FLAIR magnetic resonance.
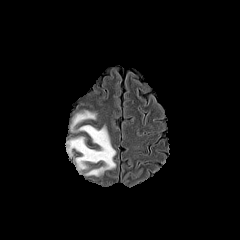
T1-weighted MR.
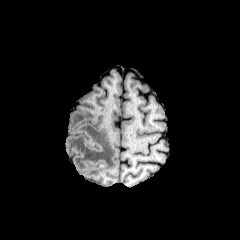
Post-contrast T1-weighted MR.
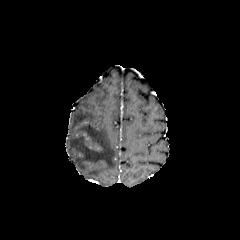
T2-weighted MR.
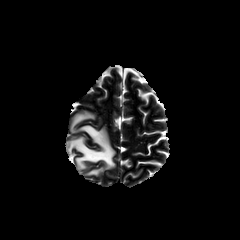
Edema: (66,125,116,175), (71,111,95,131).